FLAIR MRI.
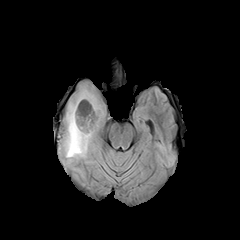
T1-weighted magnetic resonance.
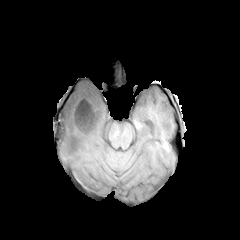
Post-contrast T1-weighted MR.
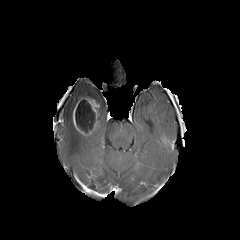
T2-weighted MR.
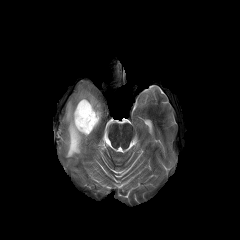
Image size 240x240
2 enhancing tumor regions are located at (left=72, top=112, right=85, bottom=134), (left=85, top=96, right=99, bottom=114). The edema is bounded by (left=63, top=88, right=102, bottom=161). The non-enhancing tumor core lies within (left=74, top=96, right=99, bottom=135).